T2-weighted MR image.
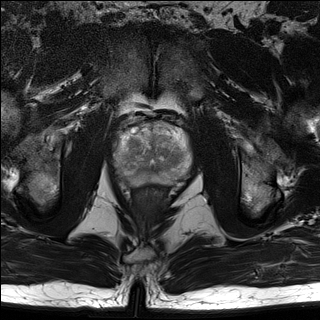
ADC magnetic resonance.
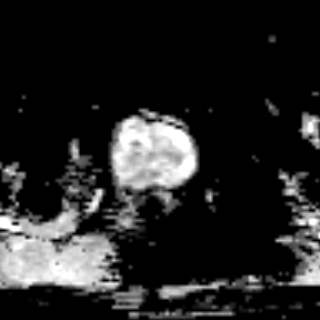
Image size 320x320
Prostate peripheral zone — box=[115, 127, 190, 185].
Prostate transition zone — box=[126, 123, 184, 171].